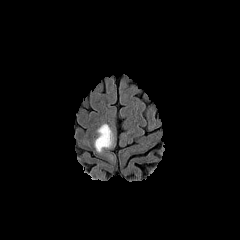
FLAIR MR image.
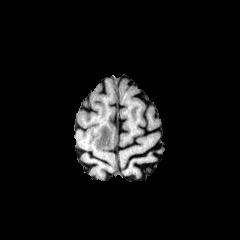
Same slice, T1-weighted MR.
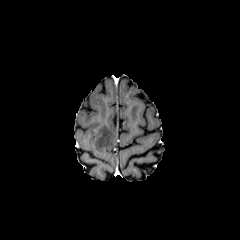
Post-contrast T1-weighted MRI.
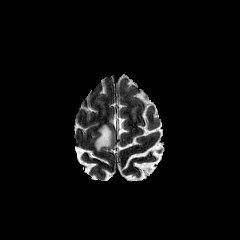
T2-weighted MR image.
240x240 px.
Annotated regions:
• edema: (94, 124, 113, 151)